Slice 384 of 986; Field of view 432x432 mm; CT scan slice 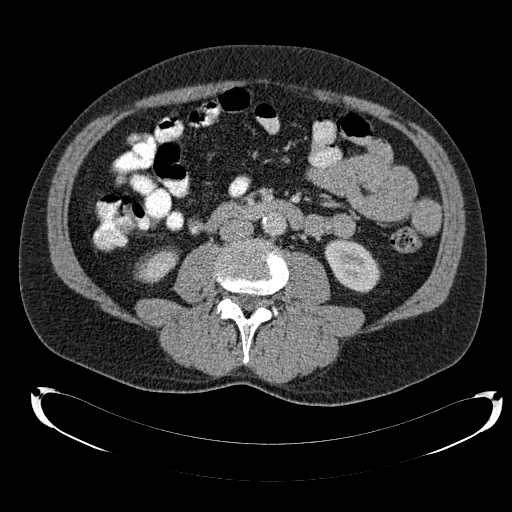
2 kidney regions are bounded by (325,240,378,291), (140,252,175,281).